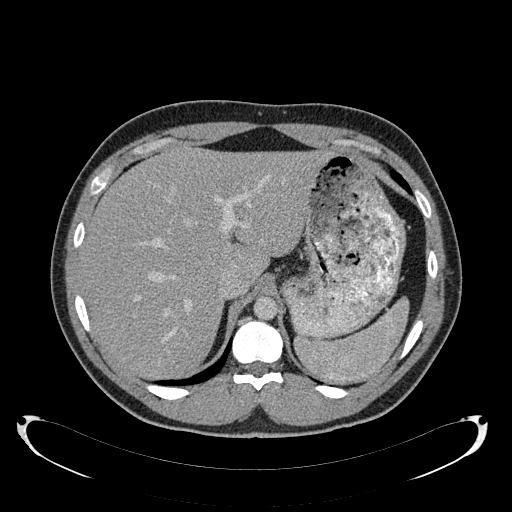

CT

The liver appears at x1=79, y1=145, x2=334, y2=377.